FLAIR MR.
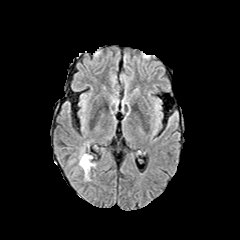
T1-weighted MR.
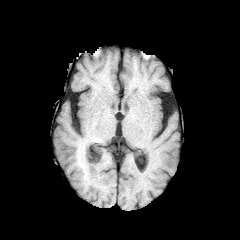
Post-contrast T1-weighted MR.
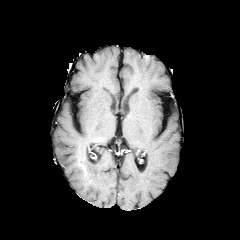
T2-weighted MRI.
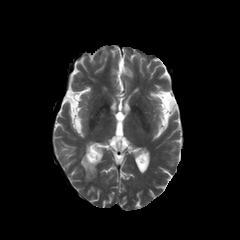
Brain.
Annotated regions:
- edema: bbox=[79, 151, 95, 179]